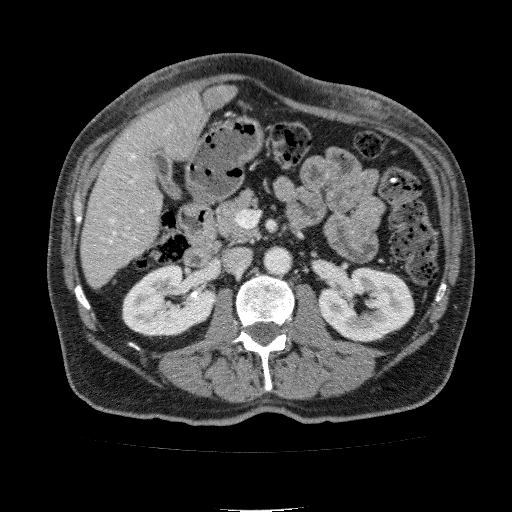 CT slice
2 liver regions are bounded by 81 89 208 288, 205 84 236 108. 2 kidney regions appear at 123 266 213 334, 319 268 413 340.